FLAIR MRI.
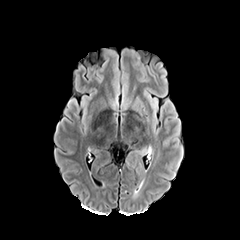
T1-weighted MR image.
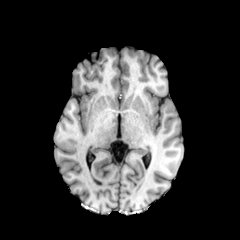
Post-contrast T1-weighted magnetic resonance.
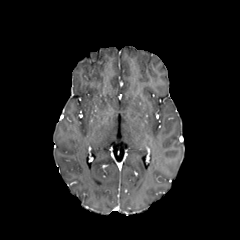
T2-weighted MRI.
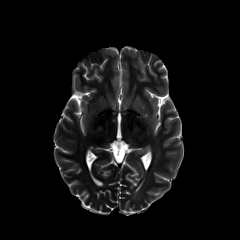
240x240
3 edema regions are located at bbox=[147, 95, 158, 133]; bbox=[120, 85, 131, 111]; bbox=[132, 99, 142, 114].